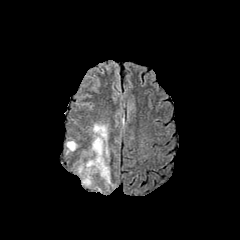
FLAIR magnetic resonance.
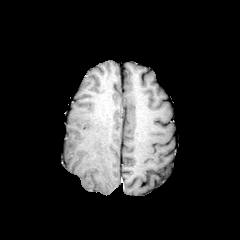
T1-weighted MR.
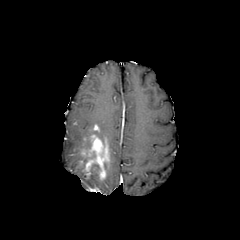
Post-contrast T1-weighted MR.
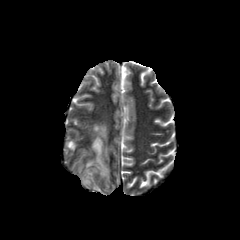
Same slice, T2-weighted MR.
Brain
Edema = bbox=[65, 139, 77, 154]; bbox=[103, 163, 111, 184]; bbox=[75, 160, 92, 187]; bbox=[94, 123, 108, 140].
Enhancing tumor = bbox=[92, 125, 100, 132]; bbox=[84, 134, 110, 179].